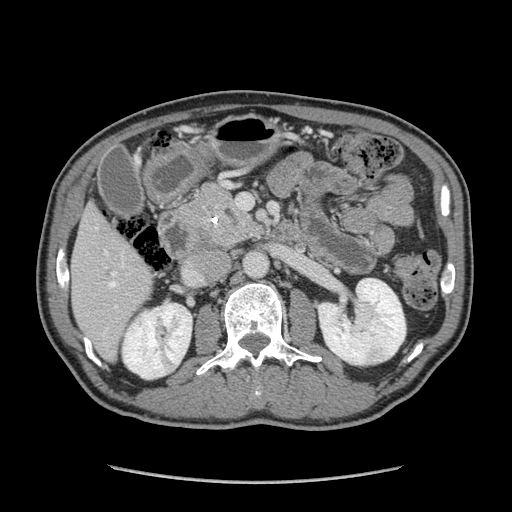

512x512 px, CT
Findings:
- pancreas: bbox(181, 182, 260, 249)